Image size 512x512 | Computed tomography | Slice index 121 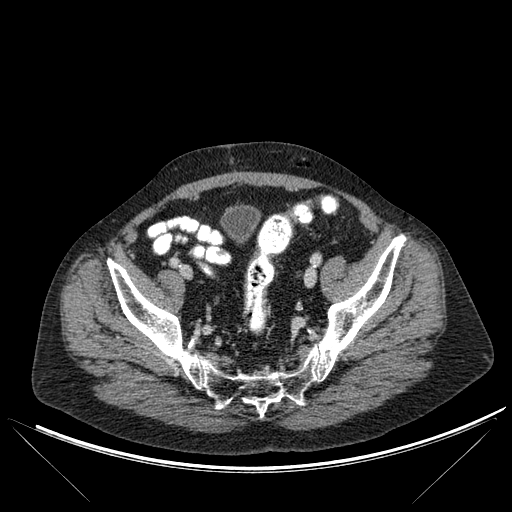
bone:
  - (107, 235, 405, 418)